CT image. Image size 512x512. Slice 27/75.

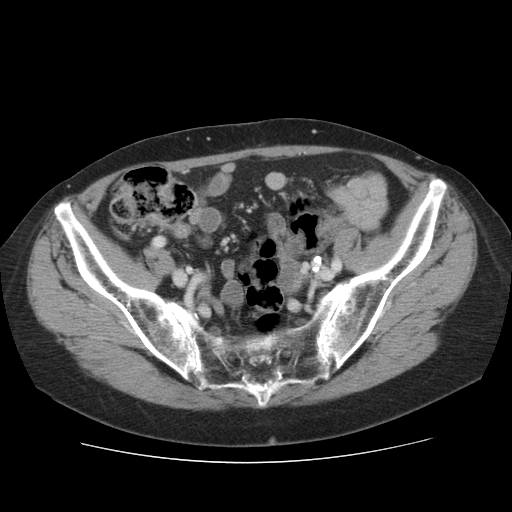
* bone: left=54, top=179, right=446, bottom=406